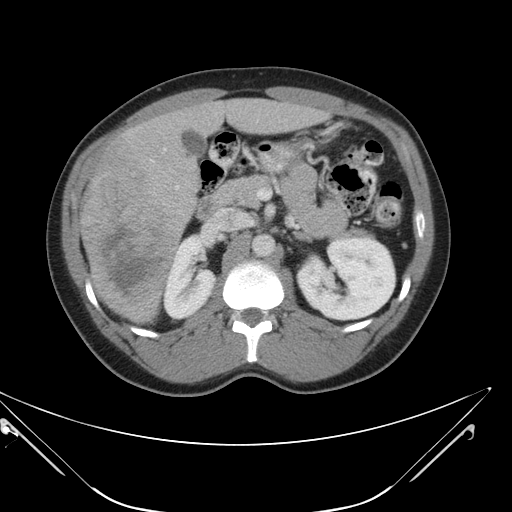

Liver, CT slice
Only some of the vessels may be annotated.
liver tumor: box=[81, 176, 177, 321] | hepatic vessel: box=[151, 159, 152, 161]; box=[175, 185, 178, 188]; box=[164, 148, 165, 149]